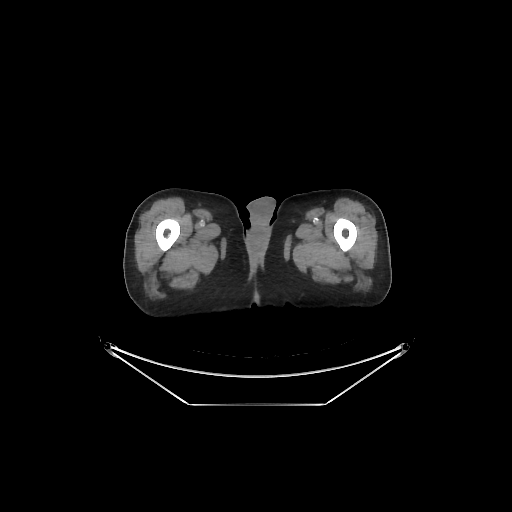

Computed tomography; 512x512
Bone — (156,218,179,250), (334,218,356,251).